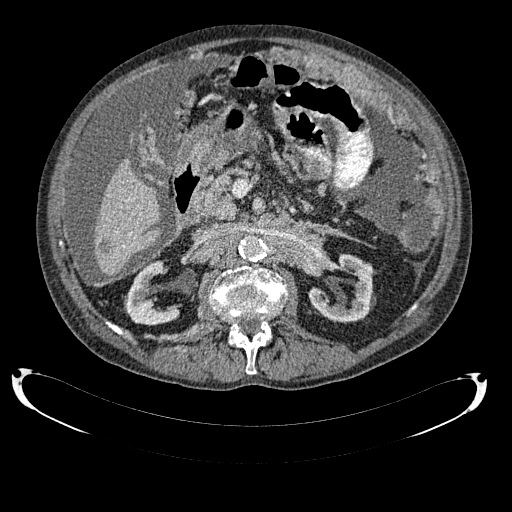
CT image | Abdomen | Image size 512x512
Liver at box(94, 157, 159, 275).
Focal liver lesion at box(100, 241, 112, 252).
Kidney at box(126, 261, 178, 324); box(306, 251, 372, 321).